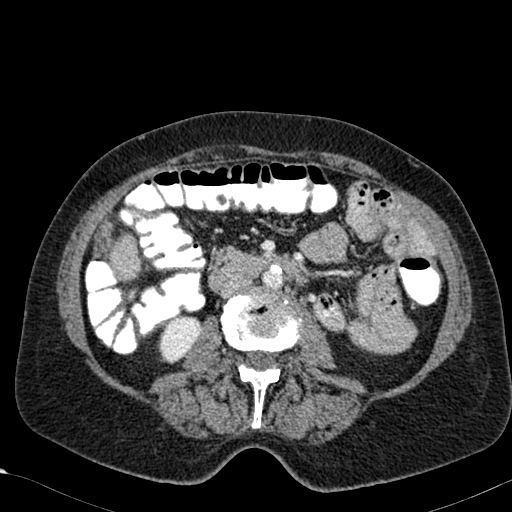 Abdomen, CT
* liver: bbox(111, 236, 140, 278)
* kidney: bbox(357, 334, 368, 345); bbox(160, 310, 204, 362)